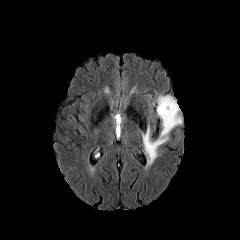
FLAIR MRI.
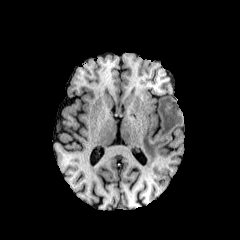
Same slice, T1-weighted MR image.
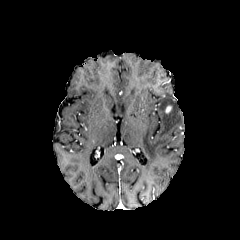
Same slice, post-contrast T1-weighted MR image.
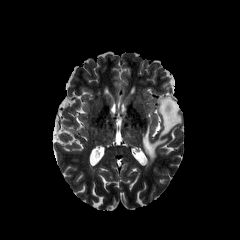
T2-weighted magnetic resonance.
Image size 240x240; Brain
Edema at x1=141 y1=96 x2=183 y2=166.